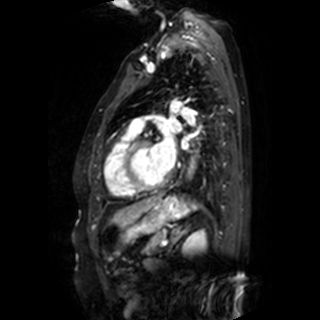
MR image
Left atrium: bounding box bbox(181, 139, 186, 148); bbox(172, 121, 181, 128); bbox(154, 133, 175, 168).